Head
FLAIR MRI.
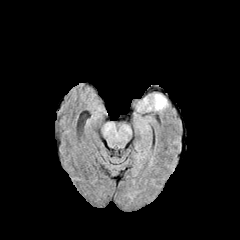
T1-weighted MRI.
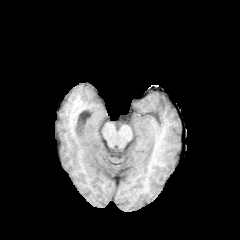
Post-contrast T1-weighted MR image.
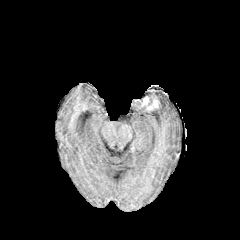
T2-weighted MR image.
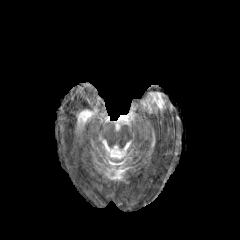
Segmented structures:
* edema: (left=140, top=93, right=167, bottom=110)